Slice index 114 | 240x240 px
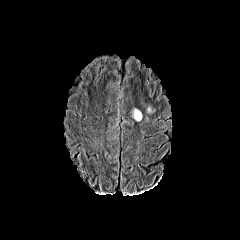
FLAIR MR image.
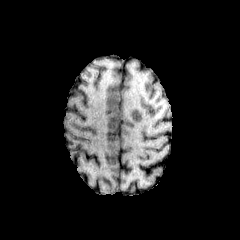
T1-weighted MRI of the same slice.
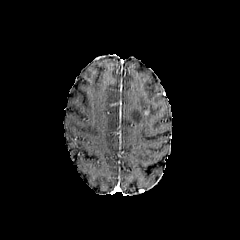
Post-contrast T1-weighted MRI.
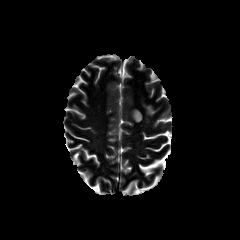
Same slice, T2-weighted MR image.
Findings:
* edema: (132,108,143,120)